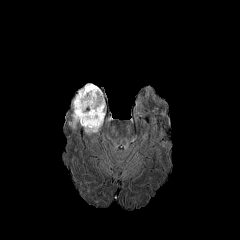
FLAIR MR image.
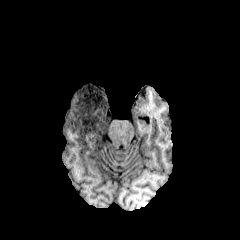
T1-weighted MR image.
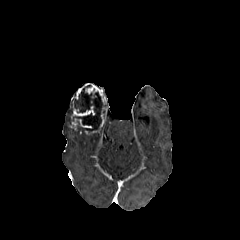
Post-contrast T1-weighted MR image.
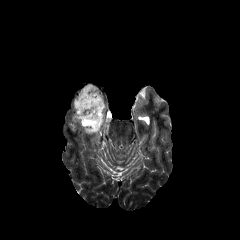
Same slice, T2-weighted MRI.
Brain. 240x240 px.
<segmentation>
  <non-enhancing_tumor_core>box=[76, 122, 89, 132]; box=[65, 86, 102, 131]</non-enhancing_tumor_core>
  <enhancing_tumor>box=[71, 83, 108, 130]; box=[72, 106, 95, 116]; box=[70, 118, 96, 137]</enhancing_tumor>
</segmentation>